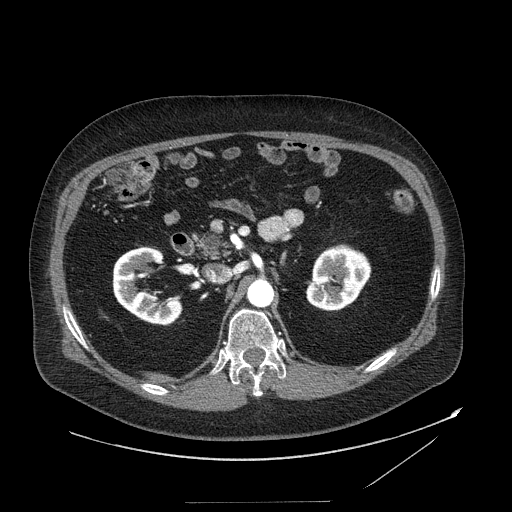

Abdomen, CT image

pancreas: (192,232,232,261) | pancreatic tumor: (205,237,219,251)